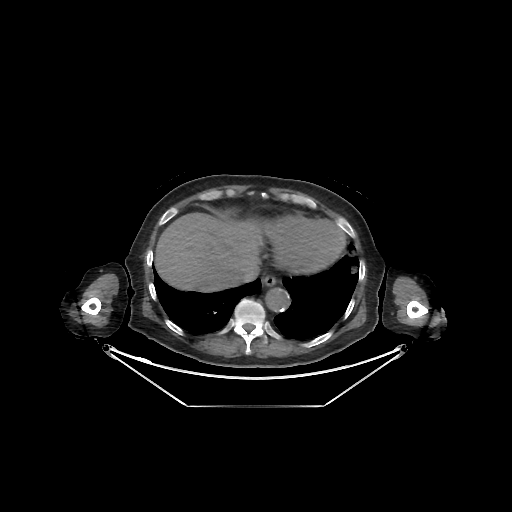
Abdomen. CT. Lung at left=273, top=242, right=358, bottom=340; left=153, top=263, right=261, bottom=335.
Bone at left=359, top=262, right=364, bottom=279; left=149, top=283, right=155, bottom=299; left=340, top=225, right=353, bottom=236; left=159, top=209, right=176, bottom=224; left=345, top=301, right=354, bottom=318; left=166, top=320, right=181, bottom=334; left=407, top=300, right=427, bottom=319; left=304, top=333, right=331, bottom=346; left=231, top=299, right=267, bottom=351; left=147, top=251, right=152, bottom=265; left=81, top=297, right=100, bottom=314.
Liver at left=156, top=213, right=262, bottom=291.